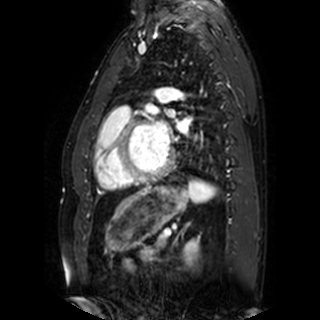

MRI slice. Heart.
3 left atrium regions are located at region(152, 122, 168, 143); region(166, 109, 174, 117); region(175, 122, 187, 133).